T2-weighted MRI.
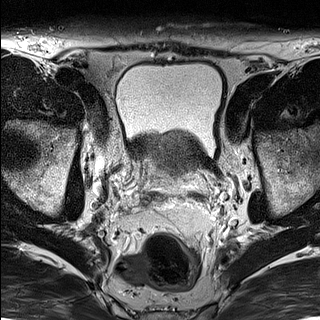
ADC magnetic resonance.
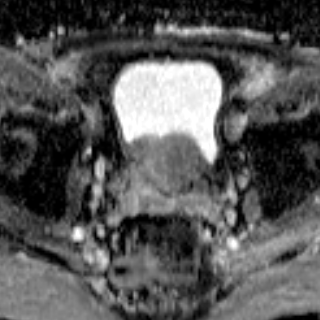
Prostate.
Prostate transition zone — 146:136:196:172.